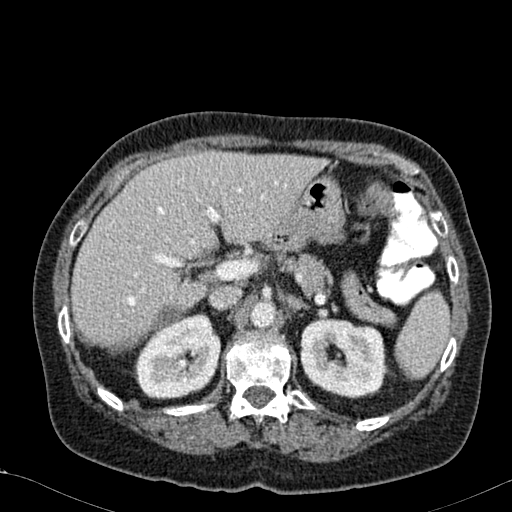 Computed tomography
<segmentation>
  <liver_lesion><box>152,305,181,327</box></liver_lesion>
  <kidney><box>301,319,386,397</box>, <box>136,315,220,397</box></kidney>
  <liver><box>71,153,329,351</box></liver>
</segmentation>